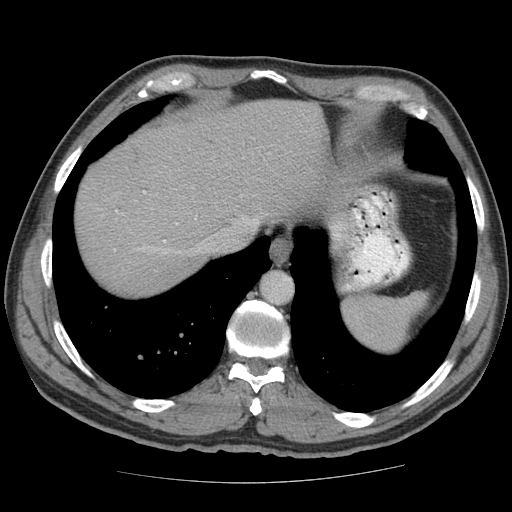
512x512, Computed tomography
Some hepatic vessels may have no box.
The hepatic vessel is bounded by (x1=134, y1=215, x2=257, y2=254).